Slice 228 of 908. CT image.

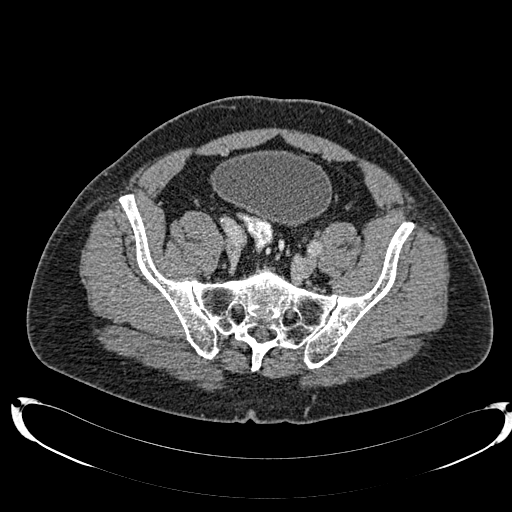 Urinary bladder = (left=212, top=150, right=331, bottom=225).